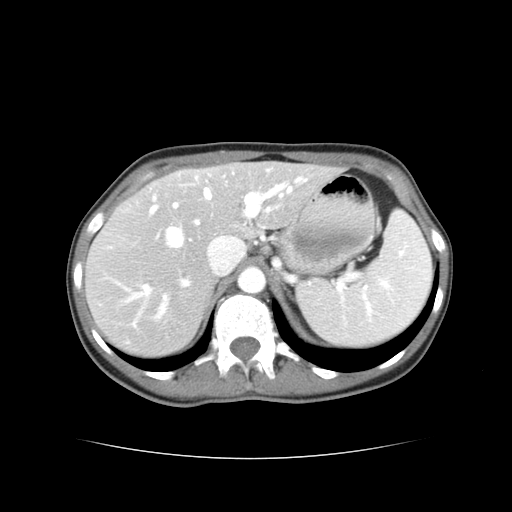
Liver. CT scan slice.
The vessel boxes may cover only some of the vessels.
Segmented structures:
• hepatic vessel: x1=151, y1=207, x2=156, y2=212; x1=245, y1=194, x2=260, y2=216; x1=144, y1=286, x2=150, y2=293; x1=174, y1=204, x2=177, y2=207; x1=204, y1=190, x2=210, y2=198; x1=183, y1=282, x2=187, y2=284; x1=168, y1=228, x2=181, y2=246; x1=298, y1=179, x2=302, y2=180; x1=263, y1=184, x2=291, y2=198; x1=164, y1=297, x2=166, y2=300; x1=132, y1=294, x2=139, y2=298; x1=196, y1=221, x2=198, y2=223